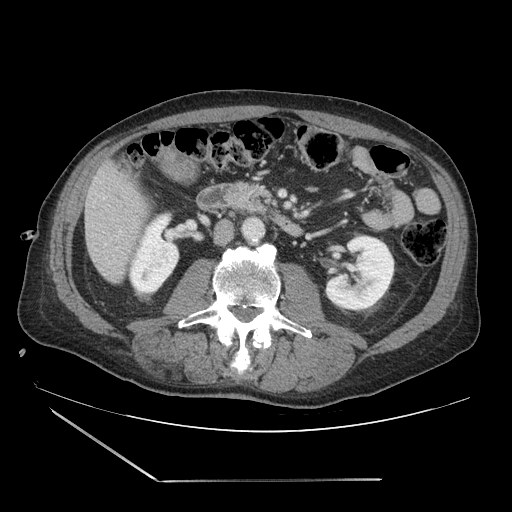

CT image

pancreas:
  - left=236, top=184, right=268, bottom=212